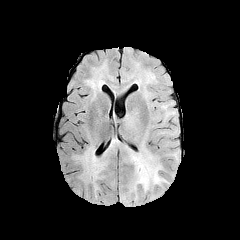
FLAIR MR.
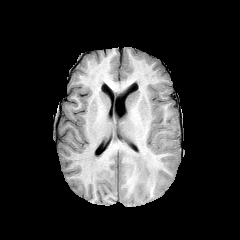
Same slice, T1-weighted MRI.
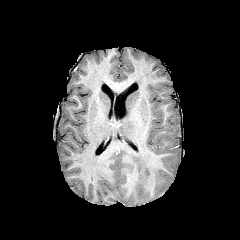
Post-contrast T1-weighted magnetic resonance.
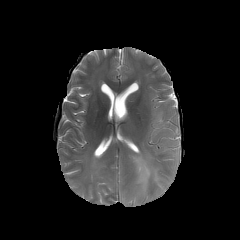
T2-weighted MRI.
Findings:
- edema: (78, 144, 104, 182), (129, 150, 161, 193)